Pelvis. 320x320 px.
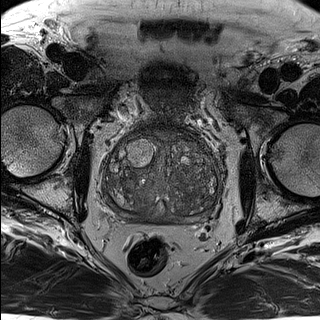
T2-weighted MRI.
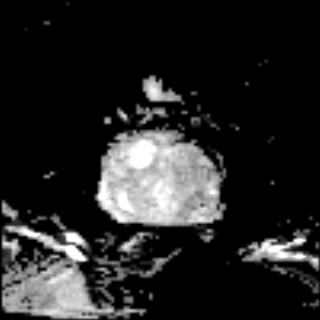
ADC MR of the same slice.
Annotated regions:
- prostate peripheral zone: 105 194 213 220
- prostate transition zone: 105 131 220 215